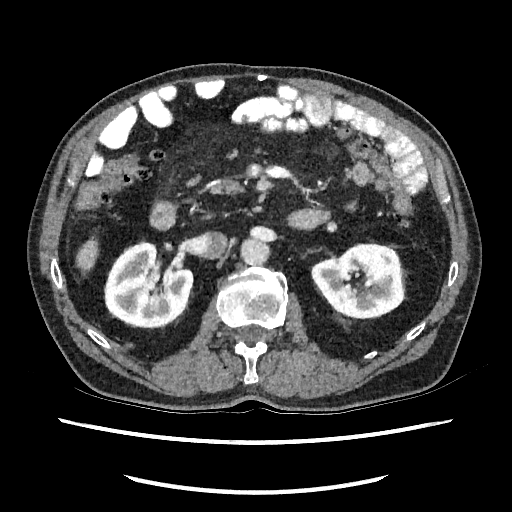 CT slice
The liver is bounded by 79:243:95:268. 2 kidney regions are bounded by 311:244:404:318, 104:242:193:327.